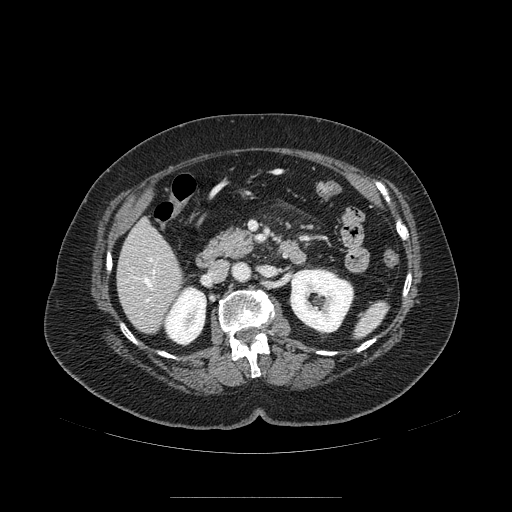 512x512 px. CT image.
The pancreas lies within 219 224 258 261.